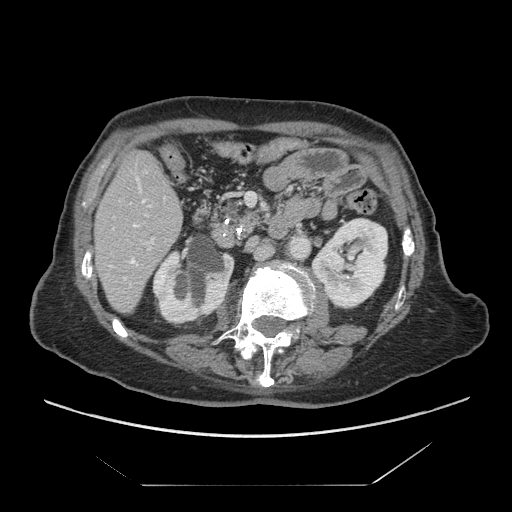 CT scan slice
pancreatic tumor: bbox=[241, 212, 262, 237] | pancreas: bbox=[209, 196, 257, 240]